Slice 45/97, CT slice 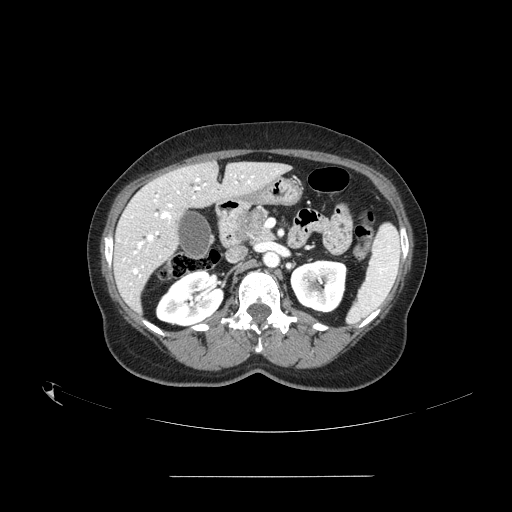

pancreas: bbox(236, 207, 274, 241) | pancreatic tumor: bbox(238, 210, 262, 238)